CT image.
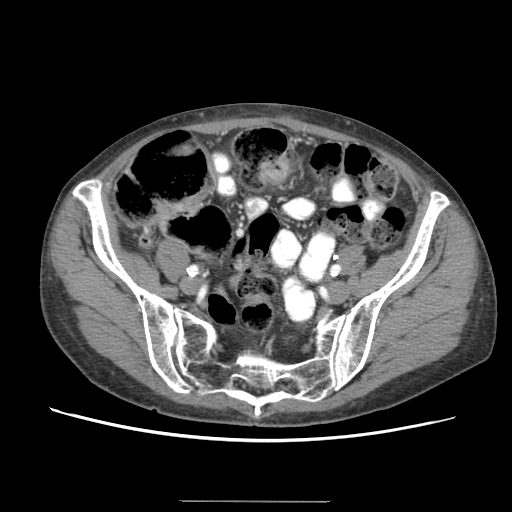 {"colon_tumor": ["<box>261,153,288,182</box>"]}